FLAIR magnetic resonance.
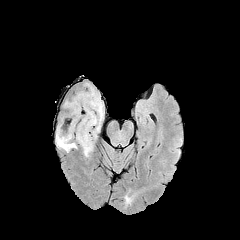
T1-weighted magnetic resonance.
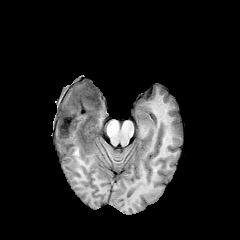
Post-contrast T1-weighted magnetic resonance.
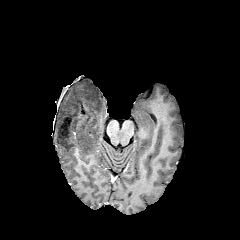
T2-weighted magnetic resonance.
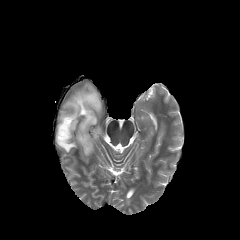
Brain
2 non-enhancing tumor core regions appear at [x1=58, y1=128, x2=69, y2=139], [x1=70, y1=90, x2=99, y2=117]. 2 edema regions appear at [x1=56, y1=92, x2=103, y2=157], [x1=78, y1=83, x2=96, y2=92].